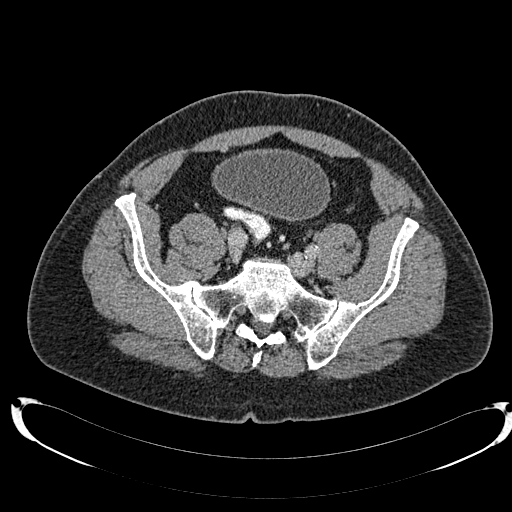
Computed tomography, Pelvis

{
  "urinary_bladder": [
    "x1=215, y1=149, x2=330, y2=219"
  ]
}